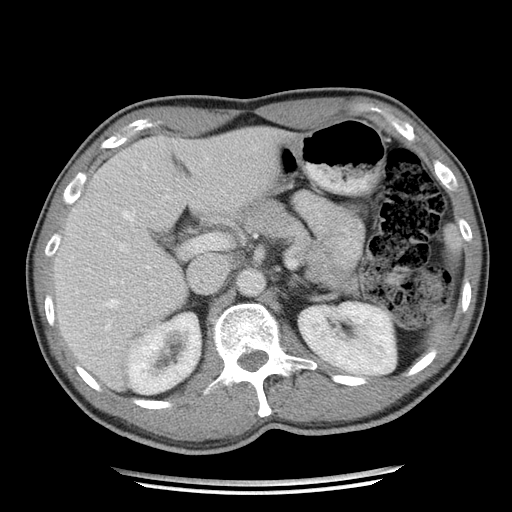
512x512 px; CT slice
pancreatic_tumor:
  - [x1=307, y1=265, x2=327, y2=281]
pancreas:
  - [x1=244, y1=200, x2=357, y2=292]